Field of view 330 mm wide, 2.00 mm slice spacing. Slice 150/188. 512x512. Computed tomography. Liver.
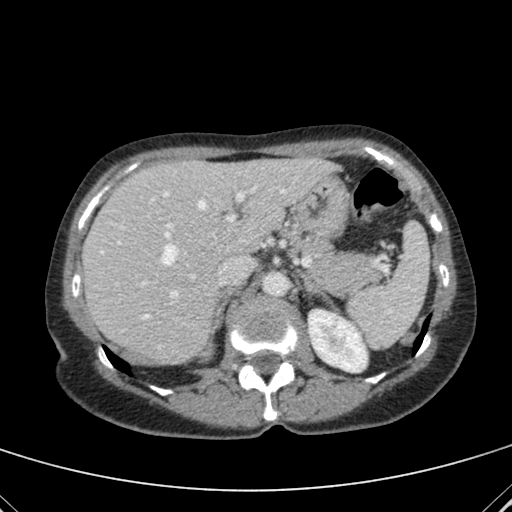

Kidney = region(309, 310, 367, 365).
Liver = region(82, 158, 339, 361).